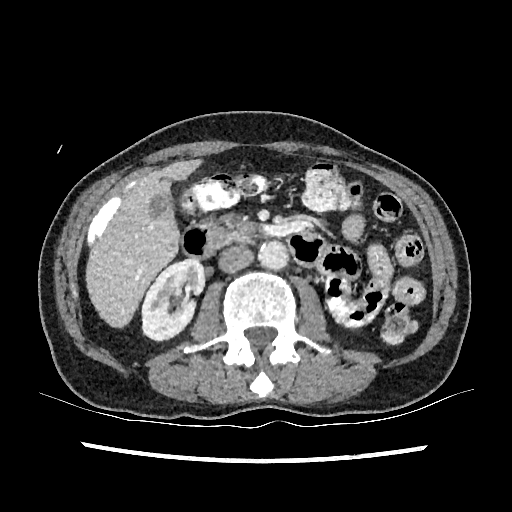
Liver | Image size 512x512 | CT slice

liver: 88:160:200:325 | liver lesion: 148:193:172:219 | kidney: 142:259:204:340